CT | Abdomen | Slice 54/137 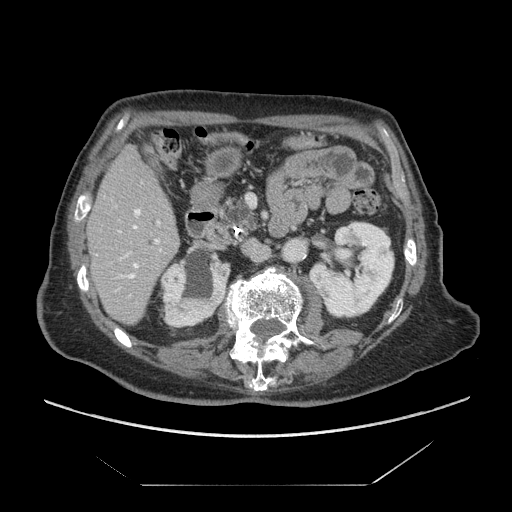

The pancreas appears at 217,192,264,242.